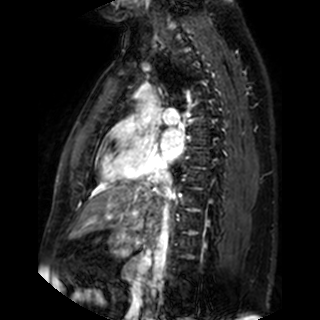 MRI; Heart

Left atrium: bounding box (left=161, top=129, right=183, bottom=161).